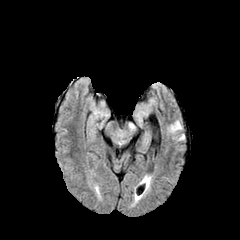
FLAIR MRI.
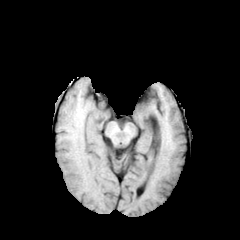
T1-weighted magnetic resonance of the same slice.
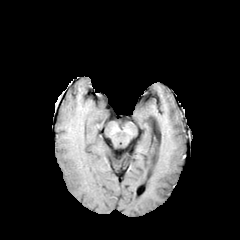
Post-contrast T1-weighted MR.
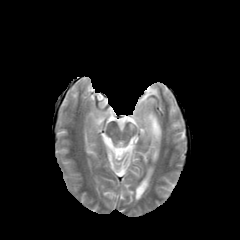
T2-weighted magnetic resonance.
Head
Annotated regions:
- edema: (168, 121, 181, 132)